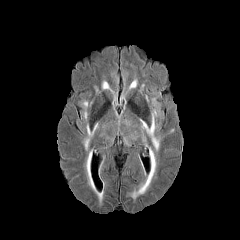
FLAIR MR.
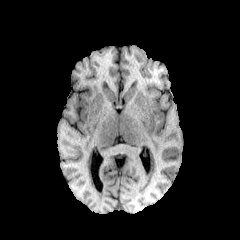
Same slice, T1-weighted magnetic resonance.
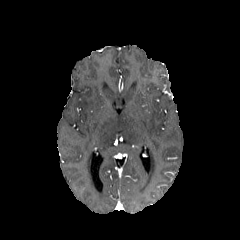
Post-contrast T1-weighted magnetic resonance.
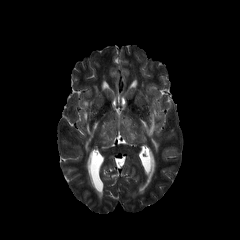
T2-weighted MRI.
Brain.
Edema = bbox(84, 151, 104, 202); bbox(102, 81, 110, 89); bbox(131, 148, 156, 199); bbox(84, 123, 97, 151); bbox(83, 101, 88, 119); bbox(140, 111, 159, 151).